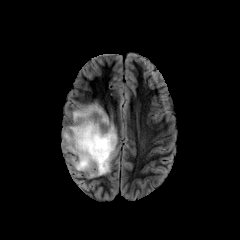
FLAIR MRI.
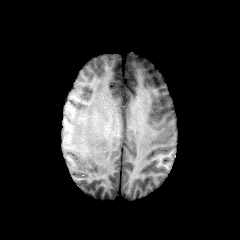
T1-weighted MR.
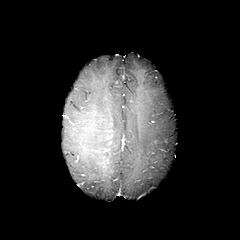
Post-contrast T1-weighted MRI.
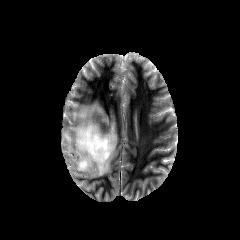
Same slice, T2-weighted MRI.
Head
Findings:
• non-enhancing tumor core: box=[80, 130, 93, 141]
• edema: box=[65, 102, 117, 177]